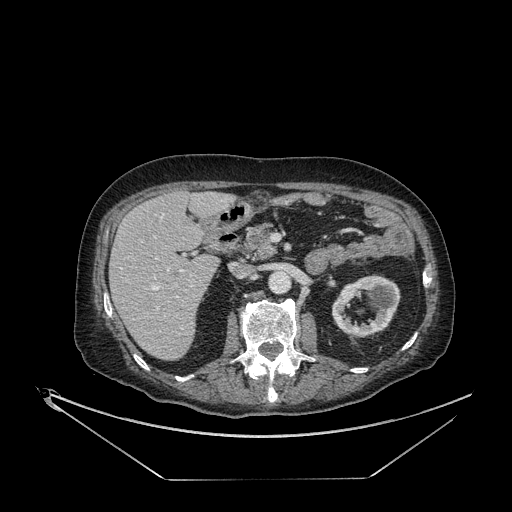

Liver. 512x512. CT image.

The kidney is at (332,276,399,336). The liver is bounded by (110,193,235,359).